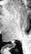
MR, Medial temporal lobe
The posterior hippocampus lies within 8,44,14,46.